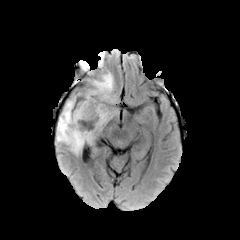
FLAIR magnetic resonance.
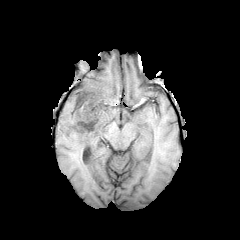
T1-weighted MR image of the same slice.
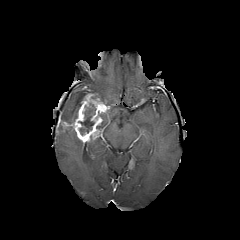
Post-contrast T1-weighted MR of the same slice.
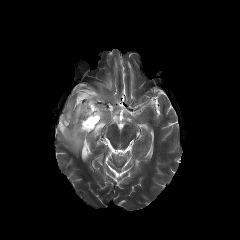
T2-weighted MR image of the same slice.
Annotated regions:
* enhancing tumor: (58,92,107,143)
* non-enhancing tumor core: (74,89,97,120), (80,116,93,131), (57,125,69,132)
* edema: (60,98,75,123), (103,107,117,123), (56,126,84,153), (90,73,117,103)